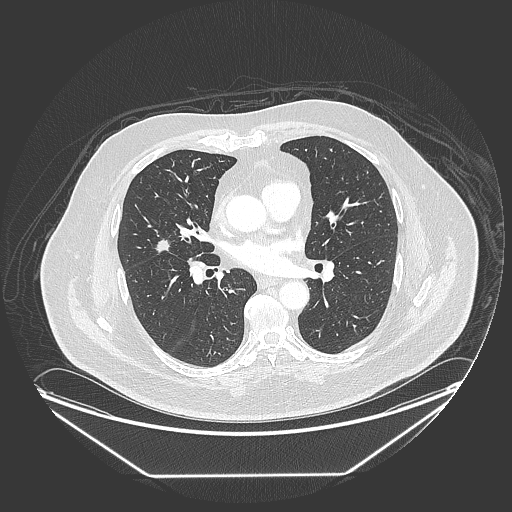 Chest | CT slice | Image size 512x512
Lung tumor at 154:237:171:252.